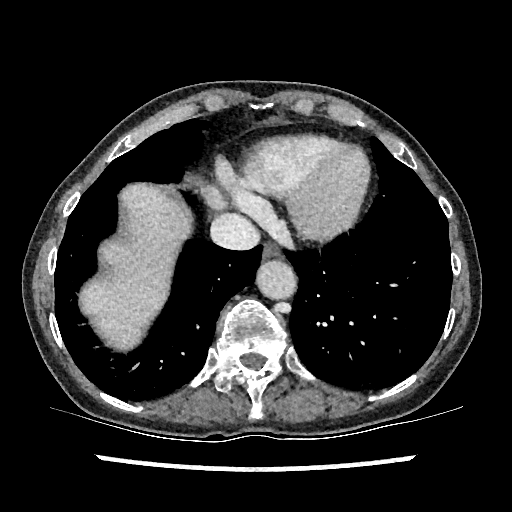
CT. 2 liver regions are located at rect(202, 186, 227, 209); rect(79, 184, 188, 348).